CT, Field of view 390x390 mm, Slice index 28
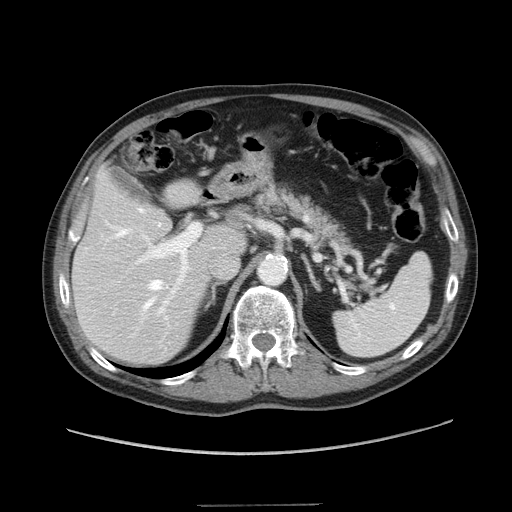 {"pancreas": ["l=257, t=189, r=349, b=251"]}